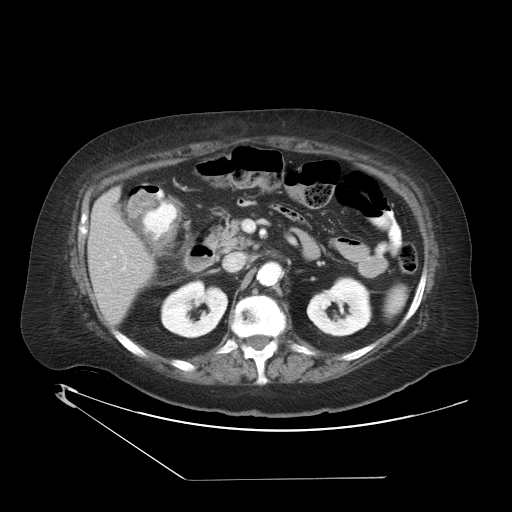 Image size 512x512; CT scan slice
{
  "colon_tumor": [
    "region(142, 201, 181, 249)",
    "region(128, 190, 159, 217)"
  ]
}